512x512 px. CT. Slice 20 of 52. Abdomen.

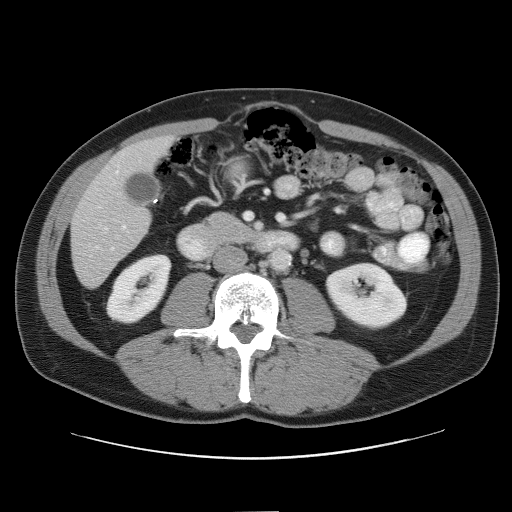 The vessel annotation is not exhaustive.
Hepatic vessel: bounding box 122 226 125 230, 90 246 98 251, 139 159 140 160, 115 172 117 174, 98 224 107 233, 97 206 100 208, 111 248 113 250, 112 181 114 184, 116 235 118 238, 118 193 119 194.